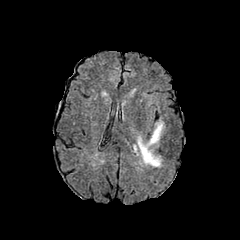
FLAIR MR.
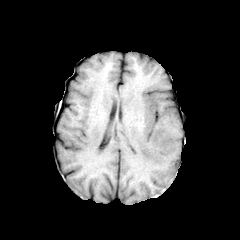
T1-weighted magnetic resonance of the same slice.
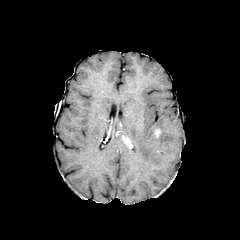
Post-contrast T1-weighted magnetic resonance.
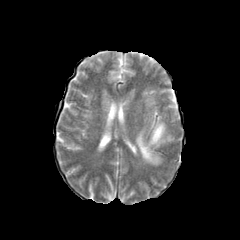
T2-weighted MR.
<segmentation>
  <enhancing_tumor>[152,127,161,142]</enhancing_tumor>
  <edema>[132,118,166,167]</edema>
</segmentation>